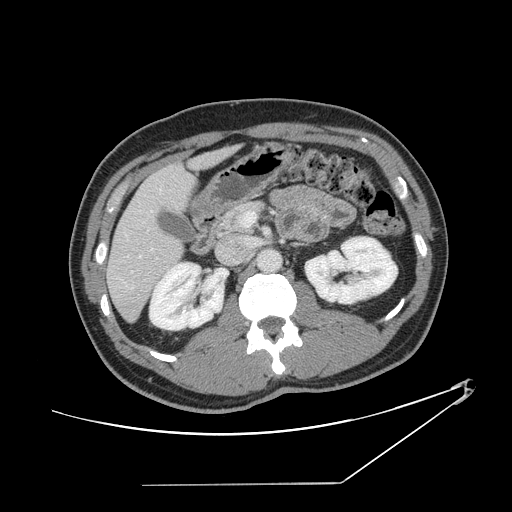 CT slice
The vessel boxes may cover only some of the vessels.
<segmentation>
  <hepatic_vessel><bbox>130, 287, 132, 288</bbox>, <bbox>151, 249, 152, 250</bbox>, <bbox>151, 211, 152, 212</bbox>, <bbox>159, 189, 160, 193</bbox></hepatic_vessel>
</segmentation>